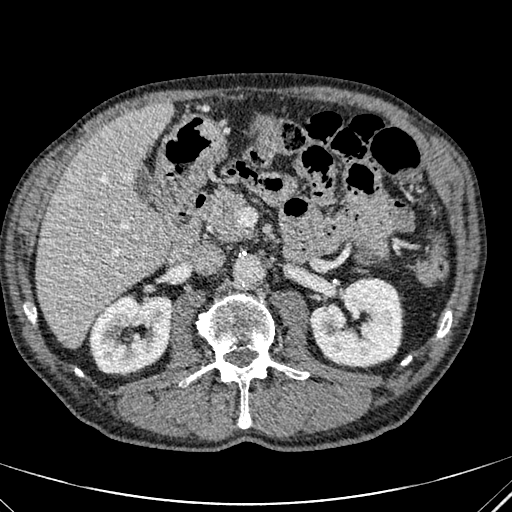

Computed tomography. Liver. 512x512.

liver: 37:102:171:348 | kidney: 90:297:170:372, 311:279:400:365